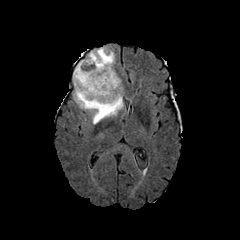
FLAIR MRI.
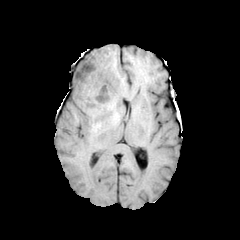
T1-weighted magnetic resonance of the same slice.
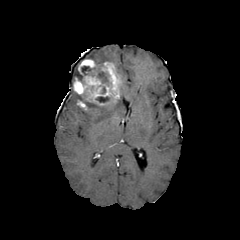
Post-contrast T1-weighted MRI.
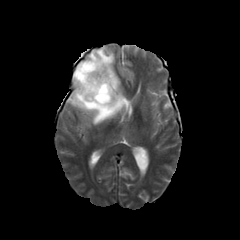
T2-weighted MR image of the same slice.
2 non-enhancing tumor core regions are located at left=97, top=96, right=109, bottom=102; left=74, top=67, right=81, bottom=80. 2 enhancing tumor regions are bounded by left=73, top=58, right=120, bottom=105; left=77, top=100, right=87, bottom=109. 3 edema regions are located at left=84, top=84, right=124, bottom=124; left=70, top=91, right=84, bottom=109; left=87, top=46, right=114, bottom=65.